Prostate | Image size 320x320 | Slice 8 of 15
T2-weighted MR.
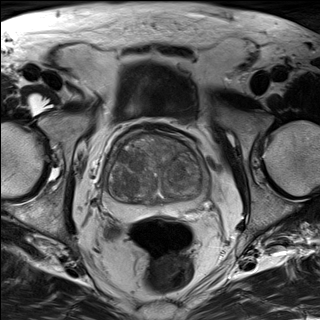
ADC magnetic resonance.
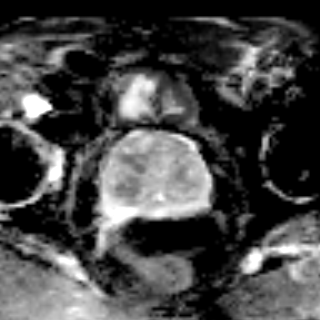
The prostate peripheral zone is bounded by x1=104 y1=162 x2=207 y2=219. The prostate transition zone is bounded by x1=104 y1=131 x2=202 y2=204.